FLAIR MRI.
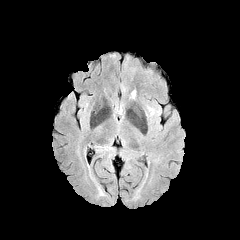
T1-weighted MRI.
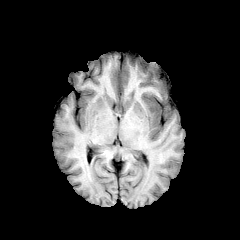
Post-contrast T1-weighted MR.
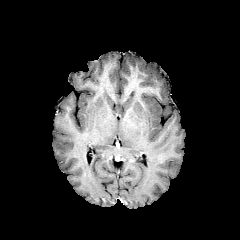
T2-weighted MR image.
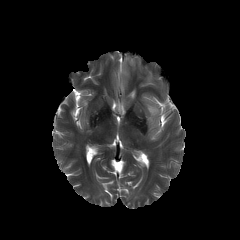
240x240
Edema at (145, 106, 161, 117).